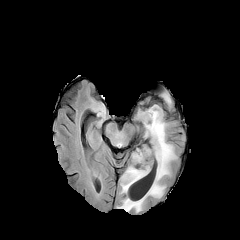
FLAIR MR.
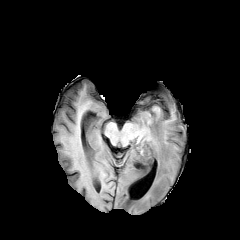
T1-weighted MR of the same slice.
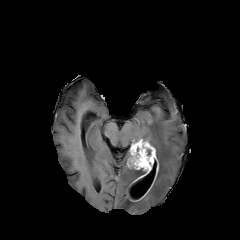
Post-contrast T1-weighted MRI of the same slice.
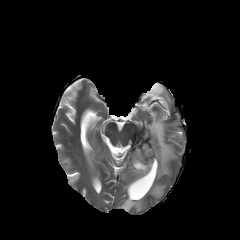
T2-weighted MR.
240x240.
2 non-enhancing tumor core regions appear at bbox=[131, 141, 153, 157]; bbox=[148, 158, 159, 173]. The enhancing tumor is bounded by bbox=[132, 147, 155, 175]. 3 edema regions appear at bbox=[117, 105, 176, 211]; bbox=[142, 172, 155, 181]; bbox=[120, 158, 139, 193].